CT image 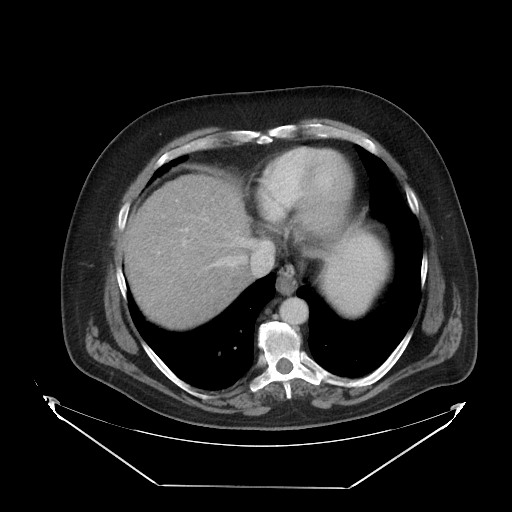
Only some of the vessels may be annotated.
6 hepatic vessel regions appear at <bbox>205, 255, 245, 269</bbox>, <bbox>184, 228, 187, 231</bbox>, <bbox>182, 239, 187, 247</bbox>, <bbox>270, 169, 284, 212</bbox>, <bbox>203, 218, 207, 220</bbox>, <bbox>225, 230, 272, 274</bbox>.